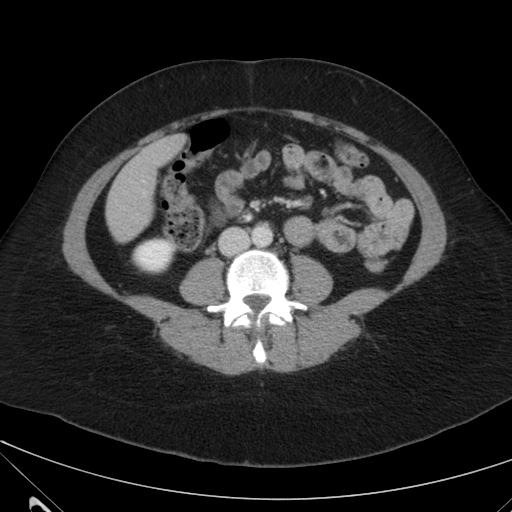 Image size 512x512. CT slice.
Kidney: x1=136 y1=241 x2=171 y2=269.
Liver: x1=107 y1=135 x2=183 y2=240.